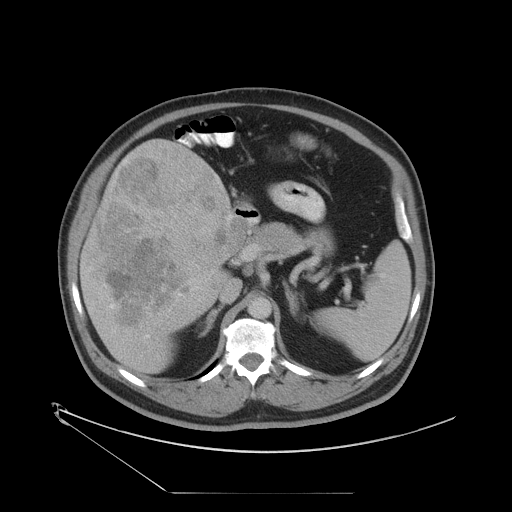

Computed tomography; Abdomen
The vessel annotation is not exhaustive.
- hepatic vessel: [144, 335, 149, 341], [215, 176, 219, 182], [111, 325, 116, 332], [100, 296, 102, 301], [199, 296, 203, 300], [126, 330, 127, 333], [184, 298, 190, 300], [195, 286, 200, 288]
- liver tumor: [90, 146, 247, 330]